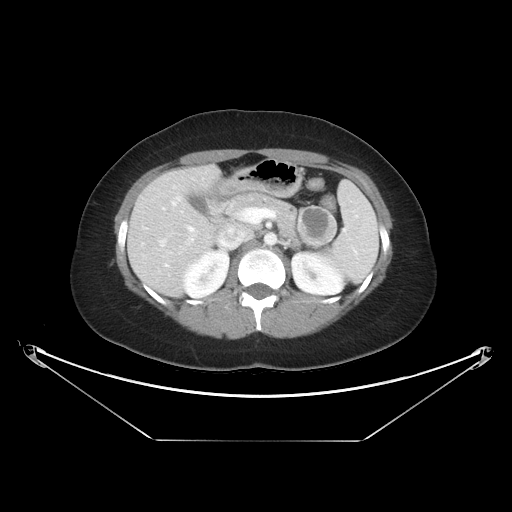
Computed tomography
Pancreatic tumor: bounding box l=298, t=207, r=337, b=246.
Pancreas: bounding box l=228, t=193, r=305, b=245.